FLAIR MR.
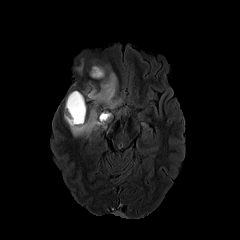
T1-weighted magnetic resonance.
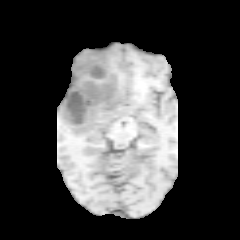
Post-contrast T1-weighted magnetic resonance.
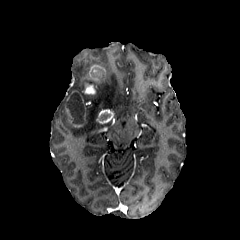
T2-weighted MRI.
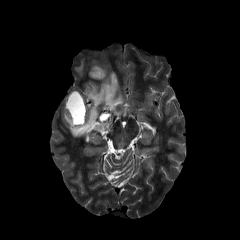
The non-enhancing tumor core is bounded by box=[65, 93, 83, 123]. 3 edema regions are bounded by box=[76, 59, 83, 73]; box=[63, 70, 124, 139]; box=[88, 66, 107, 80]. 4 enhancing tumor regions are located at box=[96, 109, 113, 124]; box=[85, 85, 96, 94]; box=[91, 66, 103, 77]; box=[65, 95, 86, 125].